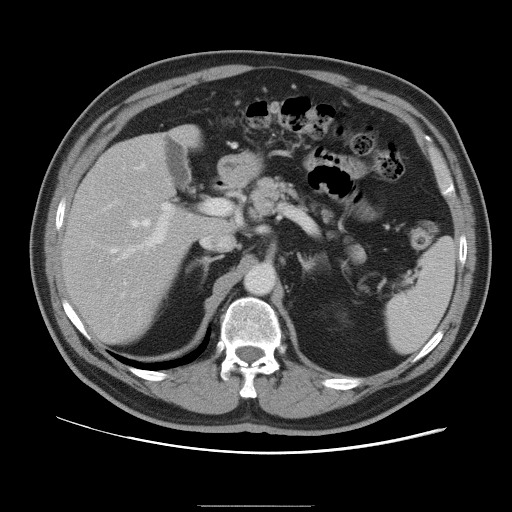

Abdomen | 512x512 | Computed tomography

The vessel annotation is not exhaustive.
Segmented structures:
- hepatic vessel: 131,219,149,226; 118,236,155,259; 159,216,162,221; 82,241,85,242; 102,199,117,210; 123,280,125,284; 121,293,124,295; 136,164,144,169; 92,242,94,244; 161,203,168,209; 109,247,117,252